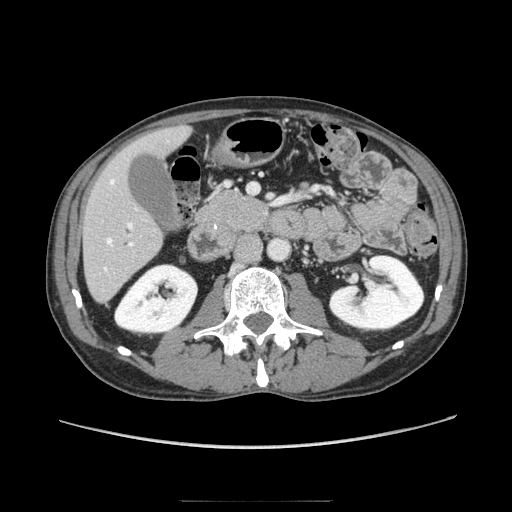

Abdomen. CT image.

<segmentation>
  <pancreas>(x1=197, y1=190, x2=266, y2=232)</pancreas>
</segmentation>